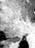 MRI slice; Hippocampus
Posterior hippocampus — <box>10,37,20,42</box>.